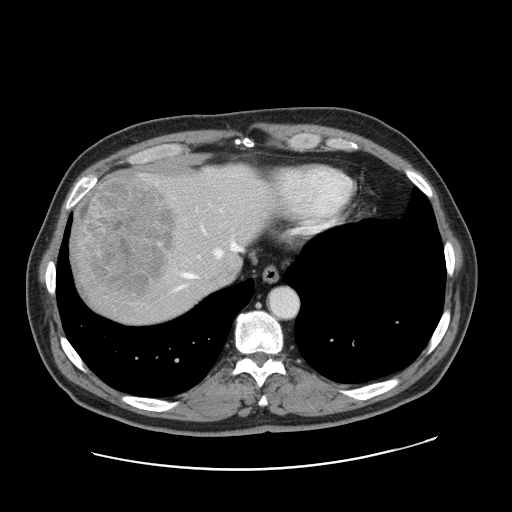
Liver; CT scan slice

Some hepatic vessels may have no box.
liver tumor: <box>71,169,176,296</box> | hepatic vessel: <box>214,249,222,257</box>, <box>175,284,185,290</box>, <box>238,260,240,264</box>, <box>231,242,243,250</box>, <box>202,227,204,231</box>